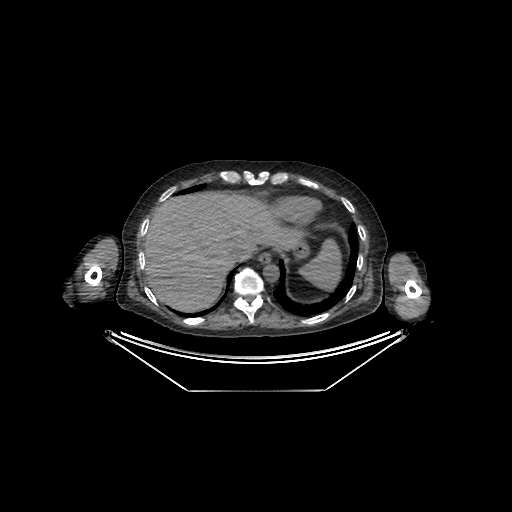 CT image
Annotated regions:
• liver: rect(142, 191, 299, 312)